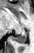 Medial temporal lobe, 34x53 px, MRI slice
The posterior hippocampus is located at box(15, 29, 26, 42).